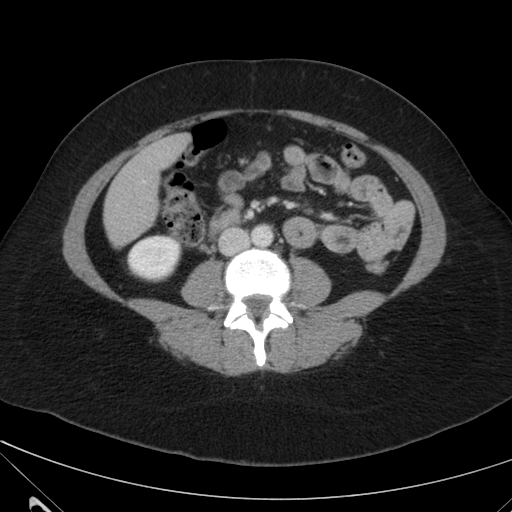 Image size 512x512 | Abdomen | CT image
The liver is bounded by (x1=104, y1=133, x2=190, y2=245). The kidney is located at (x1=129, y1=237, x2=178, y2=277).